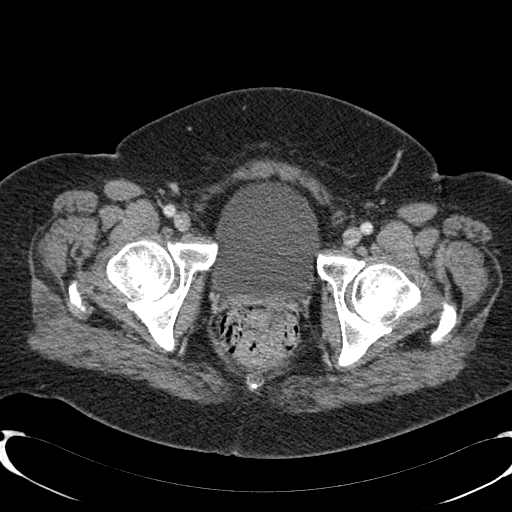

CT, Lower abdomen
* urinary bladder: {"x1": 212, "y1": 182, "x2": 319, "y2": 301}